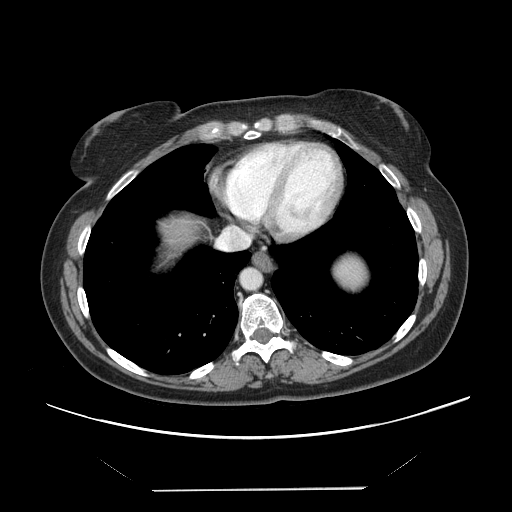
CT slice
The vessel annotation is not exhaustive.
{
  "hepatic_vessel": [
    "l=217, t=225, r=244, b=249"
  ]
}